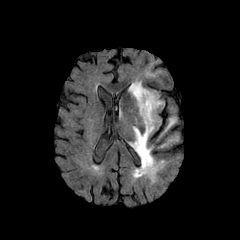
FLAIR MRI.
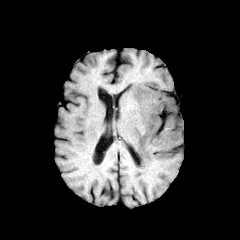
Same slice, T1-weighted MR image.
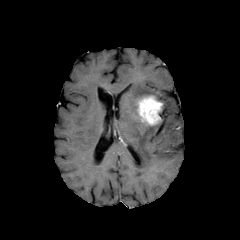
Post-contrast T1-weighted MR.
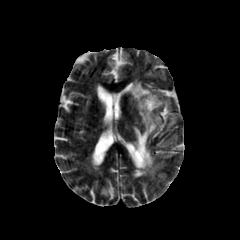
T2-weighted MR.
240x240 px
enhancing_tumor:
  - [137, 95, 164, 126]
edema:
  - [160, 134, 178, 147]
  - [128, 80, 159, 106]
  - [128, 125, 157, 177]
  - [161, 112, 177, 135]